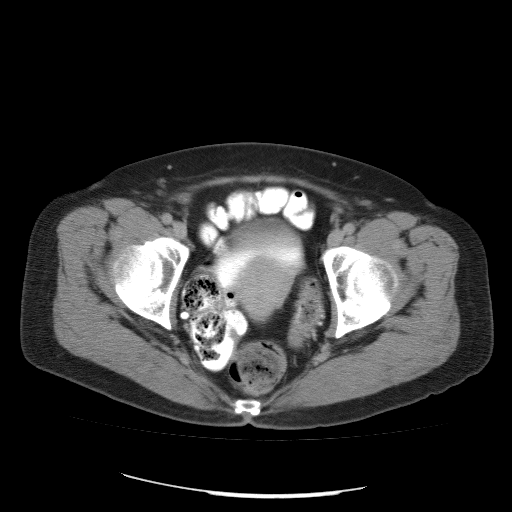
CT image, Image size 512x512

Segmented structures:
* colon tumor: bbox=[289, 319, 309, 345]